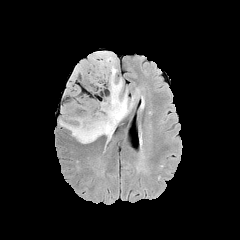
FLAIR magnetic resonance.
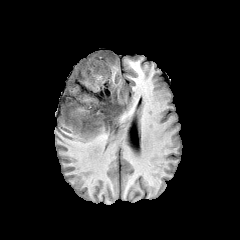
T1-weighted MRI.
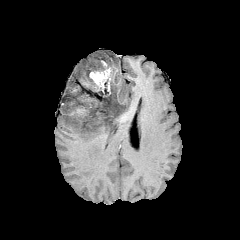
Post-contrast T1-weighted MR.
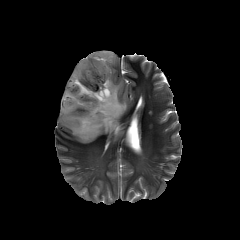
Same slice, T2-weighted MR.
Brain; 240x240
The enhancing tumor is bounded by l=90, t=61, r=111, b=91. 2 non-enhancing tumor core regions appear at l=86, t=80, r=119, b=126; l=88, t=53, r=113, b=90. 2 edema regions are located at l=59, t=57, r=134, b=144; l=65, t=51, r=113, b=94.